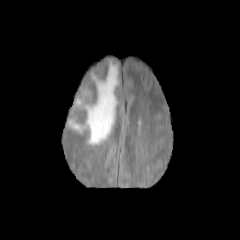
FLAIR MR image.
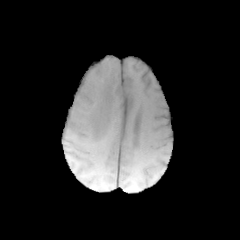
Same slice, T1-weighted magnetic resonance.
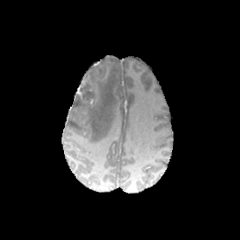
Post-contrast T1-weighted MRI of the same slice.
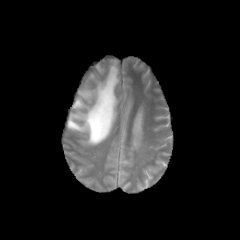
T2-weighted MRI.
- non-enhancing tumor core: (76,81,96,106)
- edema: (68,59,119,145)